Medial temporal lobe. 36x51 px. MRI slice.
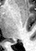 <segmentation>
  <posterior_hippocampus>box(10, 40, 14, 42)</posterior_hippocampus>
</segmentation>